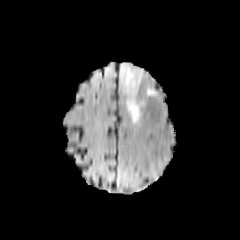
FLAIR magnetic resonance.
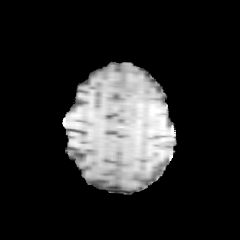
T1-weighted MR.
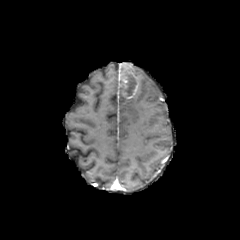
Post-contrast T1-weighted MRI of the same slice.
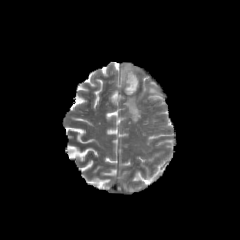
Same slice, T2-weighted magnetic resonance.
240x240 px
Non-enhancing tumor core at x1=120, y1=74, x2=137, y2=96.
Edema at x1=134, y1=66, x2=141, y2=82; x1=147, y1=88, x2=155, y2=95; x1=125, y1=89, x2=141, y2=121.
Enhancing tumor at x1=120, y1=63, x2=139, y2=98.